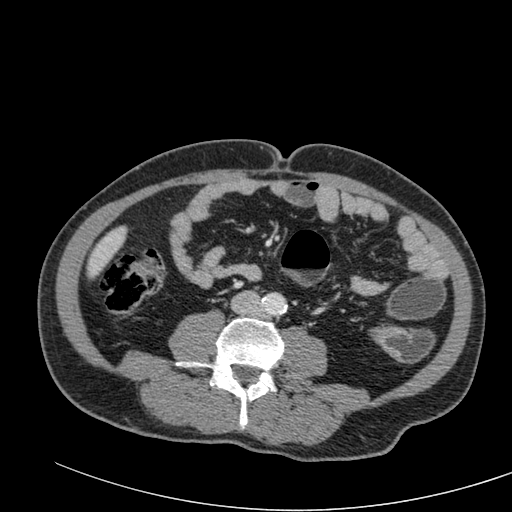 Liver, Computed tomography, 512x512
The liver lies within [x1=88, y1=227, x2=125, y2=275].